CT. 512x512 px.

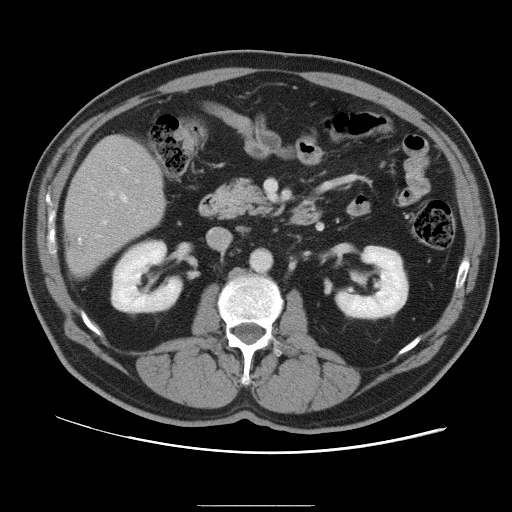

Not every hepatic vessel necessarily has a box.
hepatic vessel: 135,180,137,181; 122,168,126,171; 97,235,100,236; 140,211,142,213; 91,187,94,190; 109,191,113,194; 102,220,106,223; 121,194,126,201 | liver tumor: 69,232,85,253